Head; 240x240
FLAIR magnetic resonance.
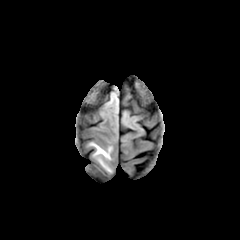
T1-weighted magnetic resonance.
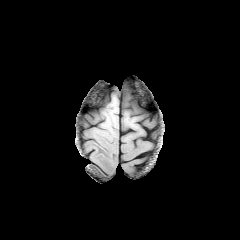
Post-contrast T1-weighted MR.
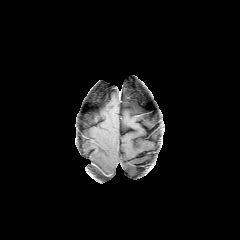
T2-weighted MRI.
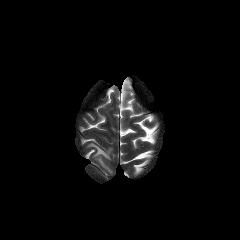
Edema: <bbox>90, 142, 112, 172</bbox>.